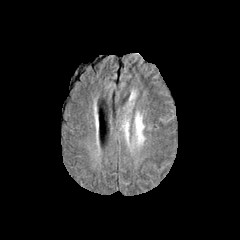
FLAIR magnetic resonance.
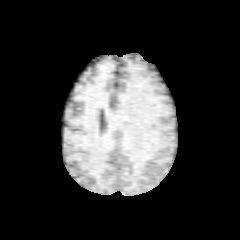
T1-weighted magnetic resonance.
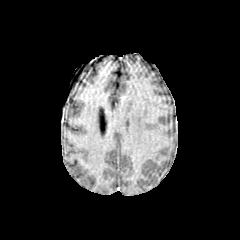
Post-contrast T1-weighted magnetic resonance.
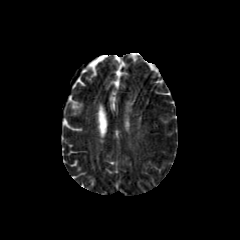
Same slice, T2-weighted MR.
The edema lies within region(136, 114, 143, 139).